Brain. 240x240. Slice 49/155.
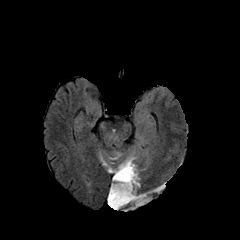
FLAIR MR.
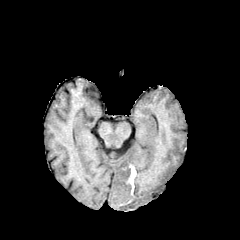
Same slice, T1-weighted MRI.
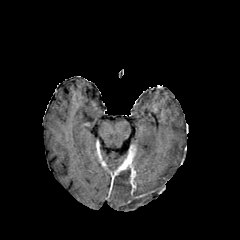
Same slice, post-contrast T1-weighted MR.
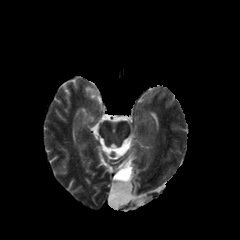
T2-weighted MR of the same slice.
2 non-enhancing tumor core regions are bounded by 114:168:130:183, 115:148:130:155. 2 edema regions appear at 108:159:158:211, 111:151:124:161. The enhancing tumor is at 114:147:135:187.